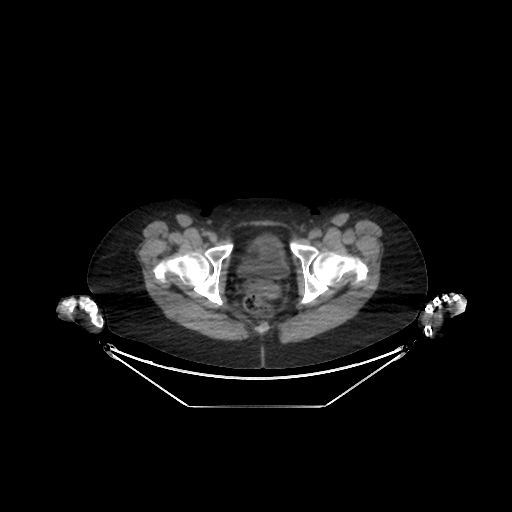

Computed tomography
The urinary bladder is at [x1=237, y1=232, x2=289, y2=280].